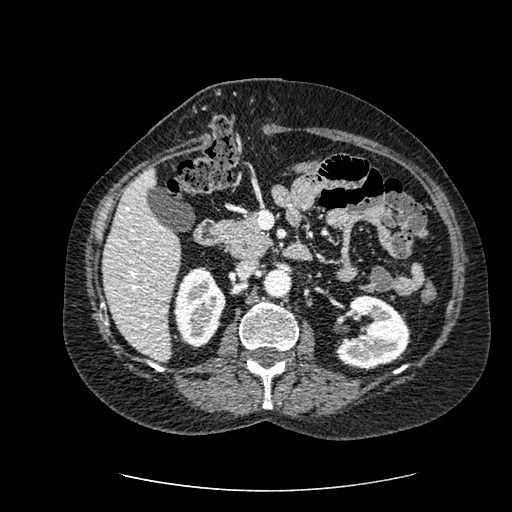 CT image. Image size 512x512.

The liver is bounded by bbox=[102, 167, 180, 360]. 2 kidney regions are located at bbox=[175, 268, 224, 346]; bbox=[337, 296, 408, 368].